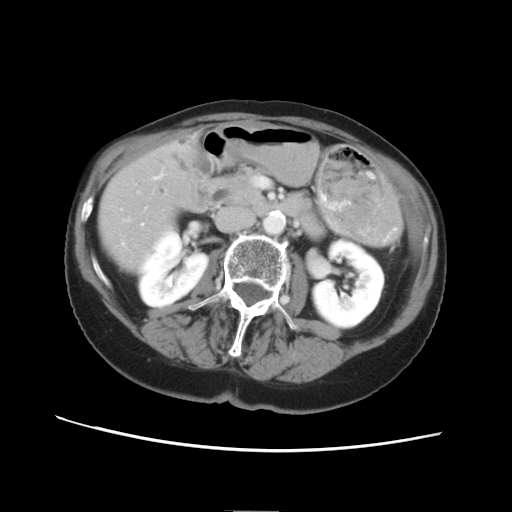
512x512 px | Liver | Computed tomography
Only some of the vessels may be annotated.
Findings:
• liver tumor: box=[176, 145, 190, 163]